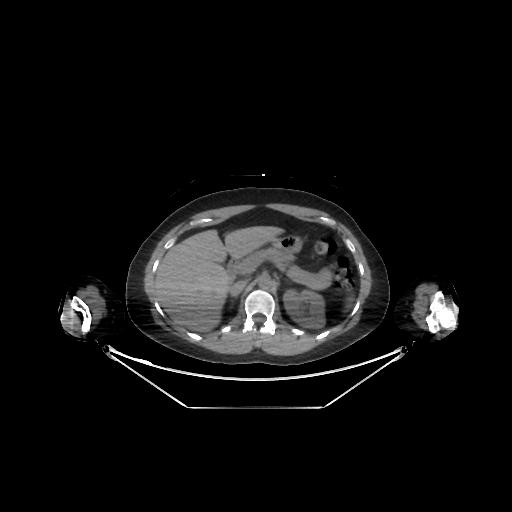

CT image
Annotated regions:
- liver: x1=150, y1=226, x2=282, y2=336
- kidney: x1=283, y1=287, x2=325, y2=329